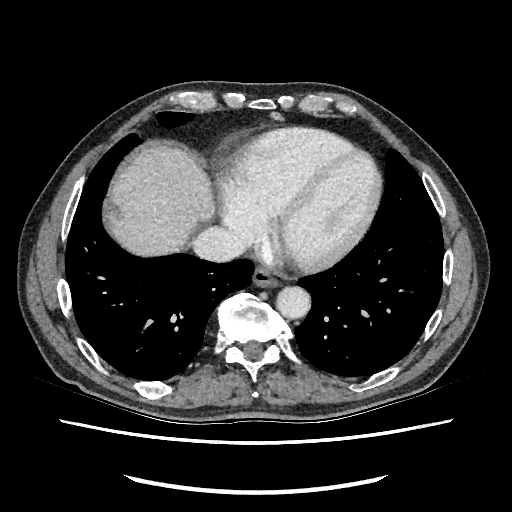 CT scan slice. Abdomen. Image size 512x512.
Liver — (110,148,216,254).
Liver lesion — (112,206,120,216).